Brain
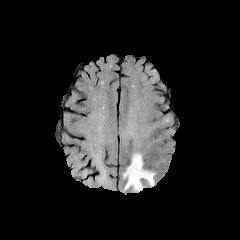
FLAIR MR image.
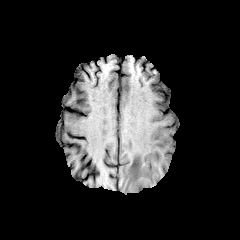
Same slice, T1-weighted MR image.
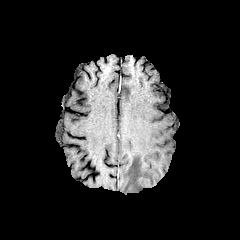
Same slice, post-contrast T1-weighted MR image.
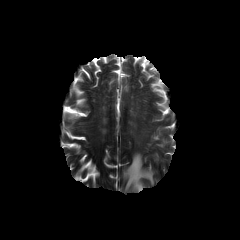
Same slice, T2-weighted MR image.
The edema is at {"x1": 123, "y1": 154, "x2": 154, "y2": 191}.